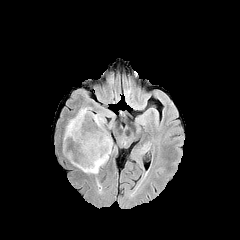
FLAIR MR image.
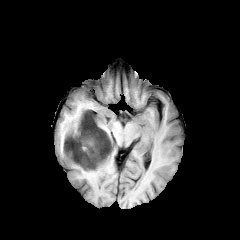
T1-weighted MR image.
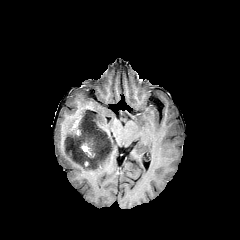
Post-contrast T1-weighted magnetic resonance.
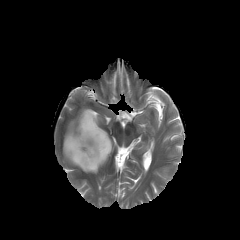
Same slice, T2-weighted MRI.
Brain
non-enhancing tumor core: (x1=65, y1=110, x2=110, y2=168) | enhancing tumor: (x1=81, y1=142, x2=94, y2=157) | edema: (x1=66, y1=113, x2=114, y2=173), (x1=63, y1=107, x2=92, y2=154)